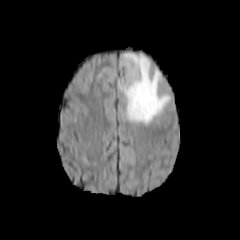
FLAIR magnetic resonance.
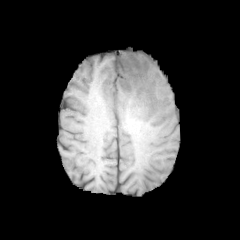
T1-weighted MR of the same slice.
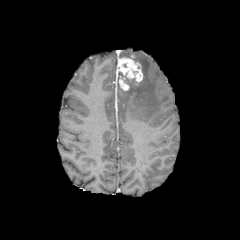
Post-contrast T1-weighted MR image of the same slice.
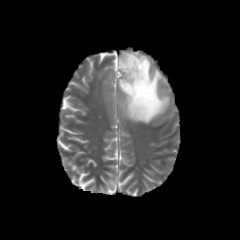
T2-weighted MR image.
240x240.
Edema = [x1=124, y1=54, x2=170, y2=125].
Enhancing tumor = [x1=116, y1=55, x2=143, y2=90].